Liver. CT. 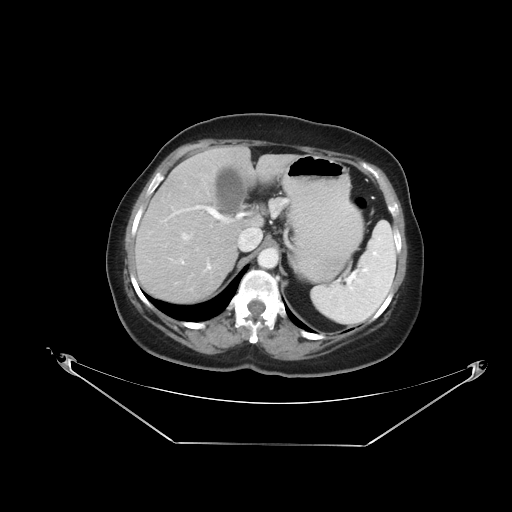

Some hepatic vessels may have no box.
7 hepatic vessel regions are located at (171,205,243,223), (182,233,192,239), (196,248,198,250), (180,258,183,264), (175,282,177,283), (237,222,259,249), (205,258,210,270).